Brain; 240x240
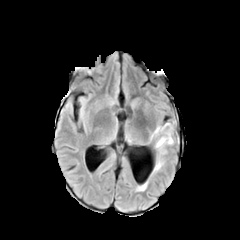
FLAIR MR.
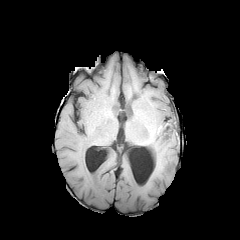
T1-weighted MR image of the same slice.
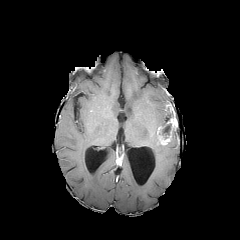
Post-contrast T1-weighted MR.
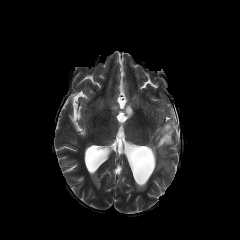
T2-weighted MR of the same slice.
The non-enhancing tumor core appears at x1=158 y1=122 x2=175 y2=136. 2 edema regions appear at x1=150 y1=124 x2=179 y2=175, x1=136 y1=180 x2=148 y2=191. The enhancing tumor lies within x1=158 y1=135 x2=171 y2=144.